CT image. Chest. Image width 390 mm. Slice 160/266.

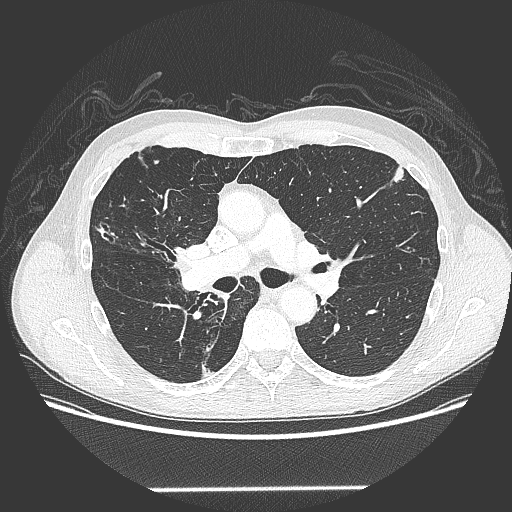

<segmentation>
  <lung_tumor>bbox(389, 165, 405, 186)</lung_tumor>
</segmentation>